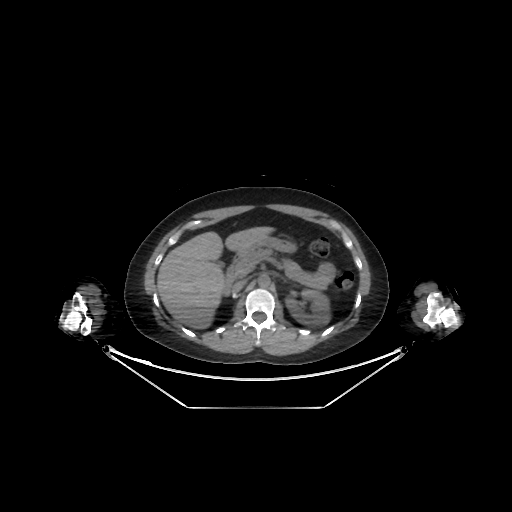

Computed tomography. The kidney appears at 285 287 330 327. 2 liver regions appear at 154 232 225 328, 225 227 272 256.